FLAIR MR image.
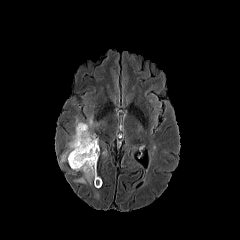
T1-weighted magnetic resonance.
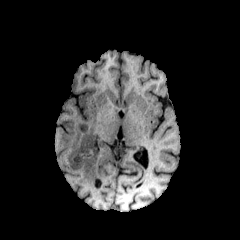
Post-contrast T1-weighted MRI.
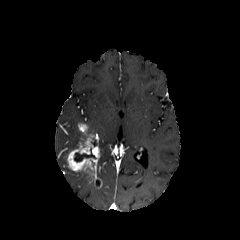
T2-weighted MRI.
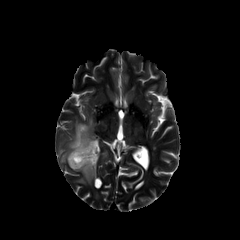
Head
Annotated regions:
• enhancing tumor: x1=67 y1=123 x2=102 y2=189
• edema: x1=60 y1=110 x2=98 y2=163, x1=75 y1=170 x2=92 y2=185
• non-enhancing tumor core: x1=74 y1=149 x2=95 y2=161